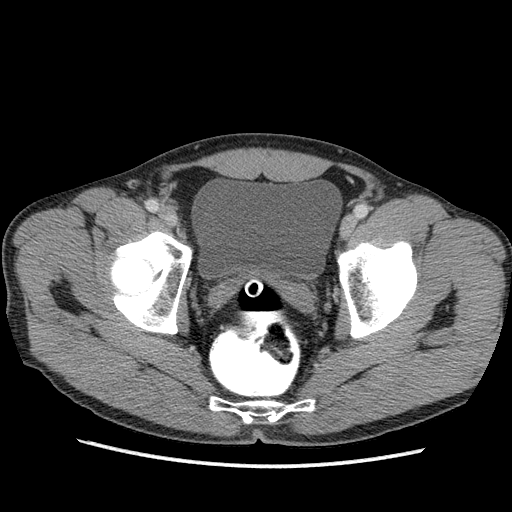 CT image.

Urinary bladder at (left=191, top=178, right=342, bottom=284).